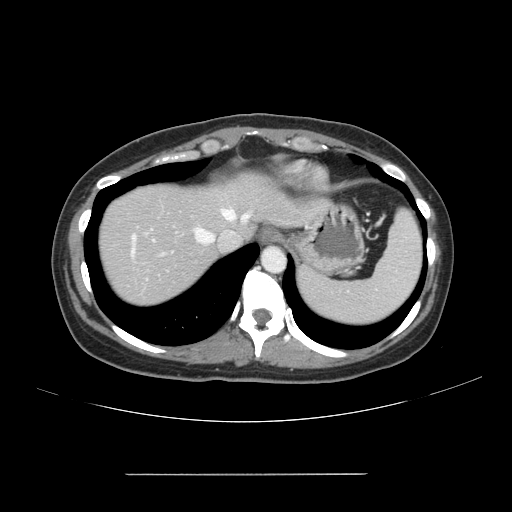
CT scan slice
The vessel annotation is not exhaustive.
hepatic_vessel:
  - x1=222, y1=210, x2=234, y2=220
  - x1=132, y1=247, x2=133, y2=254
  - x1=195, y1=228, x2=213, y2=242
  - x1=132, y1=235, x2=135, y2=241
  - x1=242, y1=214, x2=248, y2=220